Head; Image size 240x240; Field of view 240x240 mm
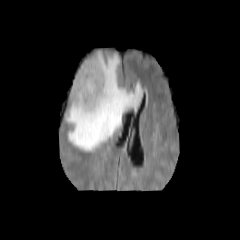
FLAIR MRI.
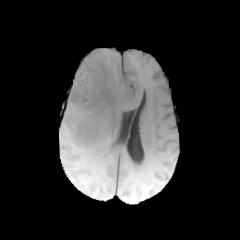
T1-weighted magnetic resonance of the same slice.
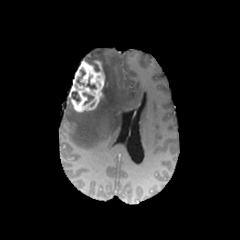
Post-contrast T1-weighted MR image.
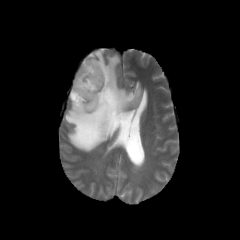
T2-weighted MR image.
non-enhancing_tumor_core:
  - (x1=82, y1=93, x2=93, y2=104)
  - (x1=98, y1=75, x2=107, y2=104)
  - (x1=85, y1=60, x2=99, y2=71)
  - (x1=71, y1=91, x2=80, y2=101)
enhancing_tumor:
  - (x1=67, y1=60, x2=104, y2=112)
edema:
  - (x1=65, y1=50, x2=142, y2=151)